CT. Slice 41/98. 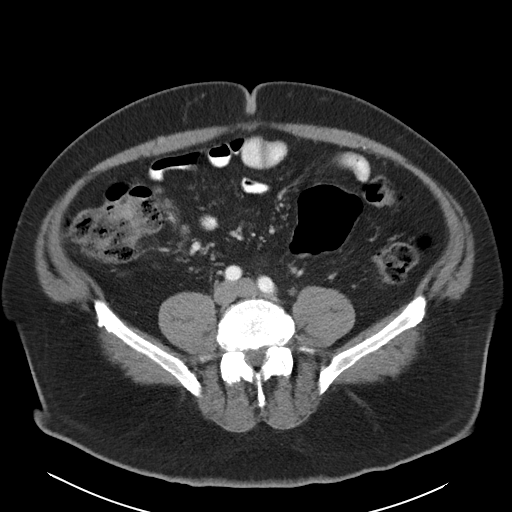

Colon tumor at rect(111, 197, 142, 220).